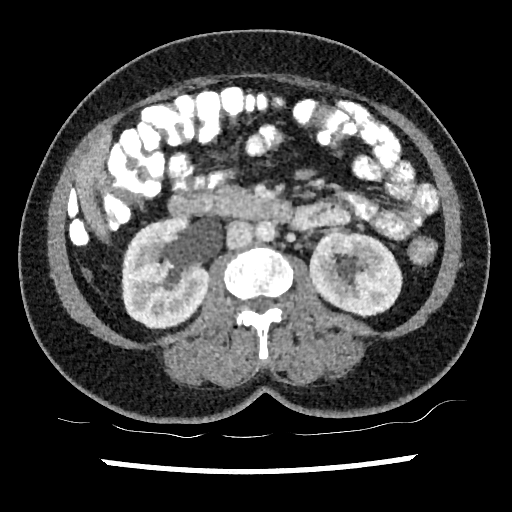
CT scan slice
Kidney = bbox(310, 233, 401, 315); bbox(123, 218, 208, 327).
Liver = bbox(77, 134, 110, 237).